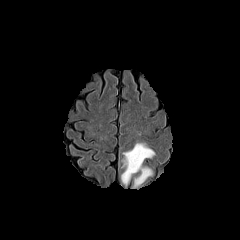
FLAIR MRI.
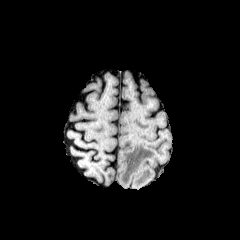
T1-weighted MR image.
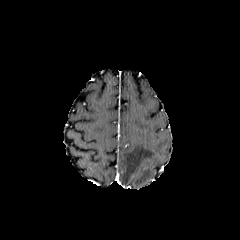
Post-contrast T1-weighted MR image.
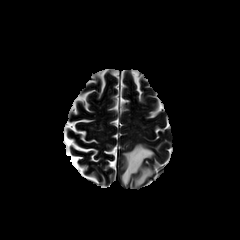
T2-weighted magnetic resonance.
edema:
  - left=121, top=143, right=154, bottom=188